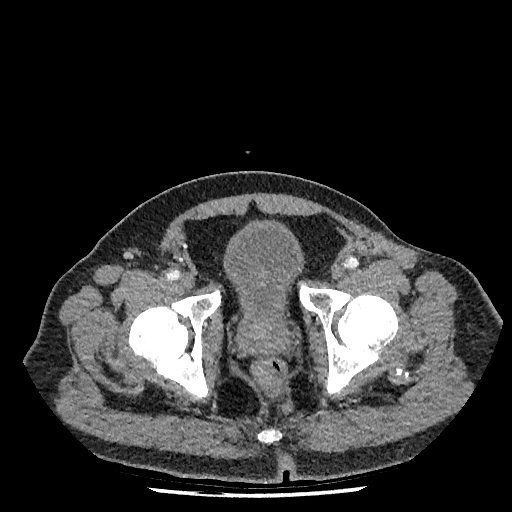 CT image. Lower abdomen.
urinary_bladder:
  - x1=223 y1=224 x2=305 y2=321